Field of view 306x306 mm; CT image 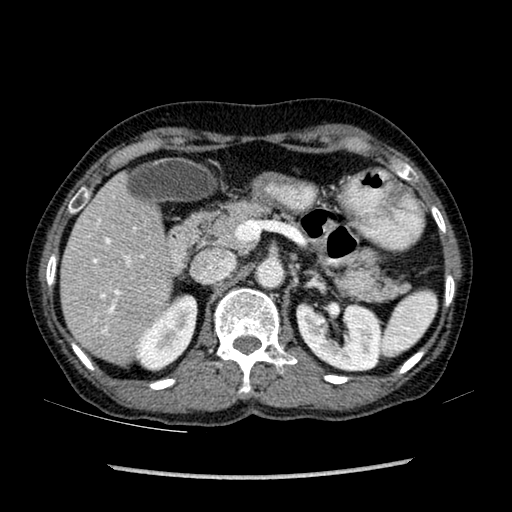

Liver: 61:175:170:362.
Kidney: 137:296:196:368, 297:302:379:369.